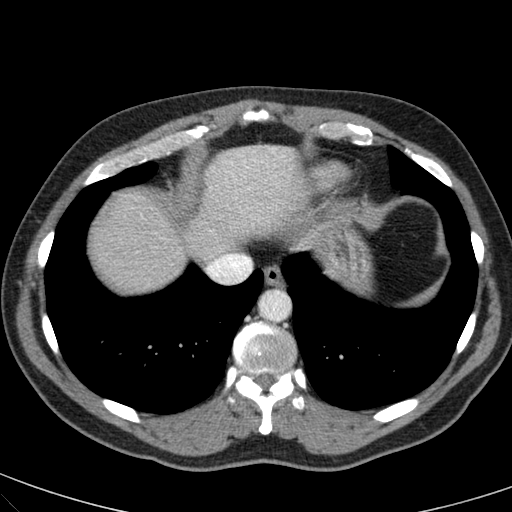
Computed tomography. 512x512 px. Abdomen.
Liver at bbox(93, 145, 302, 289); bbox(299, 220, 334, 233).